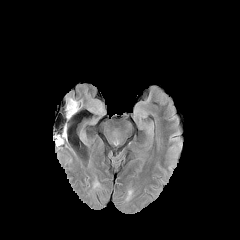
FLAIR MRI.
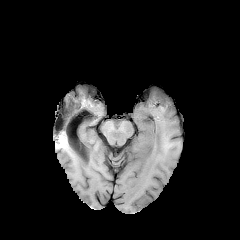
T1-weighted MR.
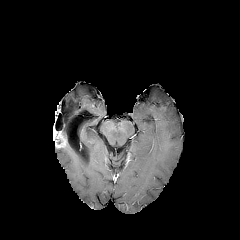
Post-contrast T1-weighted magnetic resonance of the same slice.
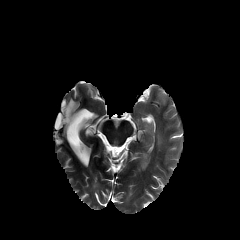
T2-weighted MRI.
Head.
Edema — 66 98 79 119.